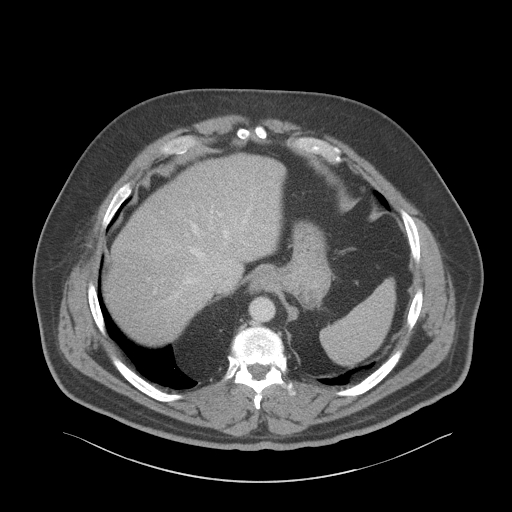
CT scan slice

The liver is located at x1=106 y1=155 x2=282 y2=345.